CT slice | Slice 409 of 771 | 512x512

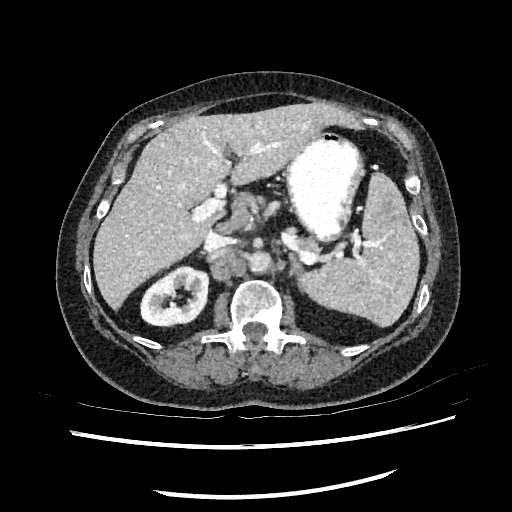
The kidney lies within (x1=141, y1=267, x2=207, y2=325). The liver is at (x1=93, y1=102, x2=364, y2=309).